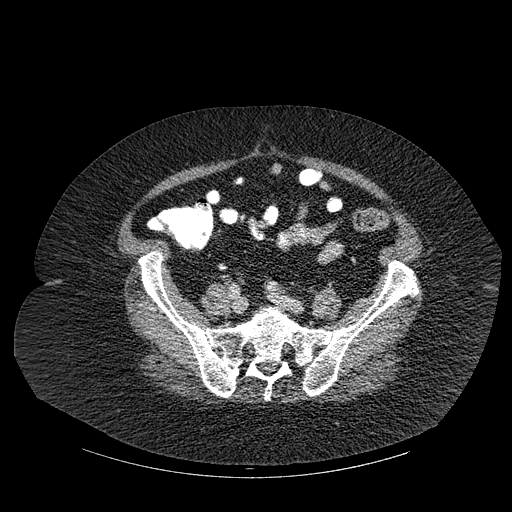

CT image, 512x512

bone:
  - box(138, 251, 418, 400)